Image size 512x512, CT image, Liver

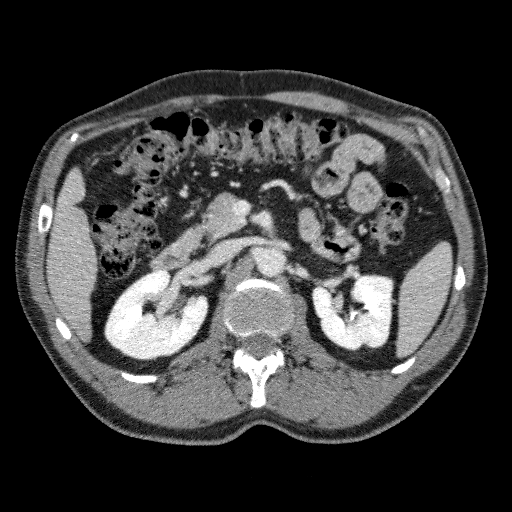

{
  "kidney": [
    "106 270 206 358",
    "313 276 391 348"
  ],
  "liver": [
    "47 168 96 340"
  ]
}